Field of view 240 mm wide, 1.00 mm slice spacing
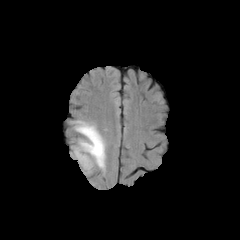
FLAIR magnetic resonance.
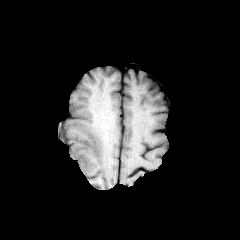
T1-weighted magnetic resonance of the same slice.
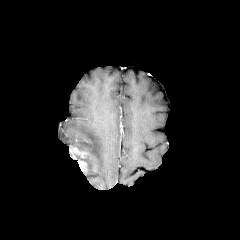
Post-contrast T1-weighted MR image.
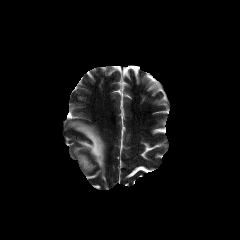
T2-weighted MR of the same slice.
Enhancing tumor: bounding box (x1=72, y1=148, x2=87, y2=170).
Edema: bounding box (x1=82, y1=157, x2=92, y2=168), (x1=74, y1=121, x2=104, y2=167).